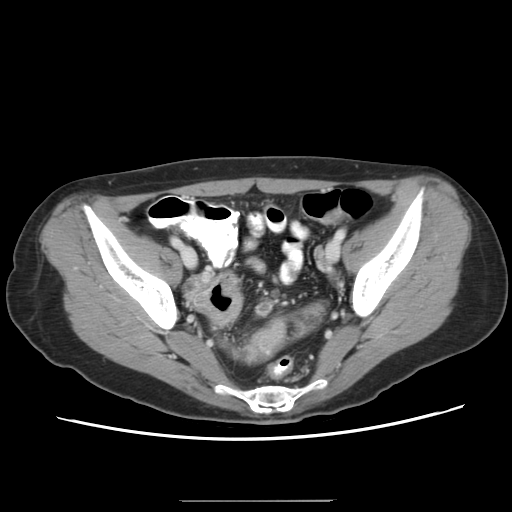

512x512, CT slice
colon tumor: (x1=193, y1=270, x2=242, y2=325), (x1=304, y1=302, x2=324, y2=315), (x1=246, y1=319, x2=286, y2=363)